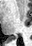
Magnetic resonance. 32x46.

{"posterior_hippocampus": ["[x1=10, y1=37, x2=16, y2=39]"]}